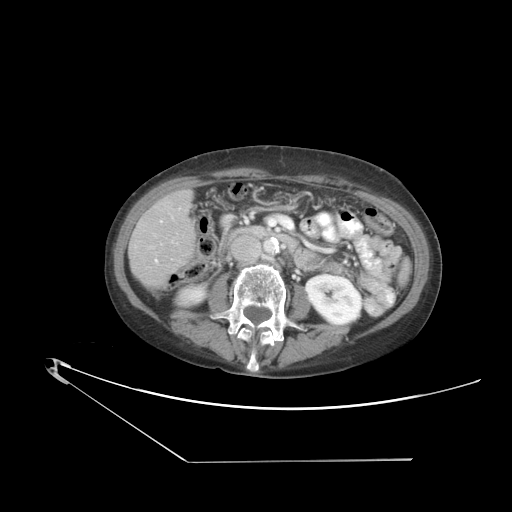
CT scan slice
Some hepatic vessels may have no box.
Hepatic vessel: bounding box [160, 220, 162, 222], [155, 259, 157, 262].